Field of view 458x458 mm. Computed tomography.

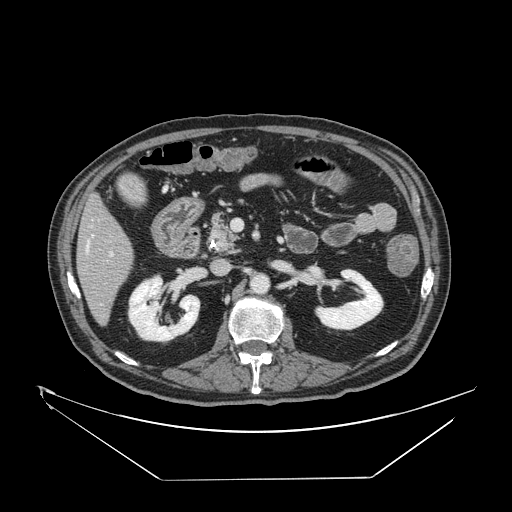

The pancreas is located at [204,208,242,255]. The pancreatic tumor is located at [209,232,232,250].